FLAIR MR.
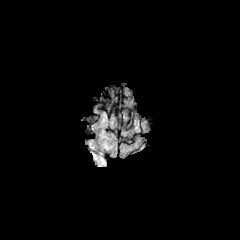
T1-weighted MR.
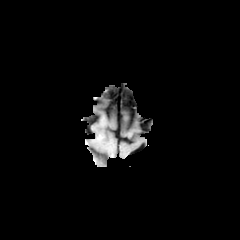
Post-contrast T1-weighted MRI.
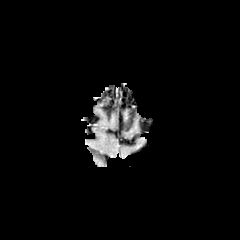
T2-weighted MR.
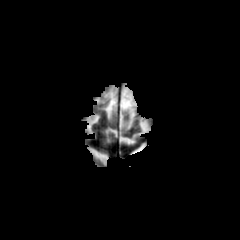
240x240 px. Brain.
The edema is bounded by (92,153,105,166).